CT image. Slice index 72.
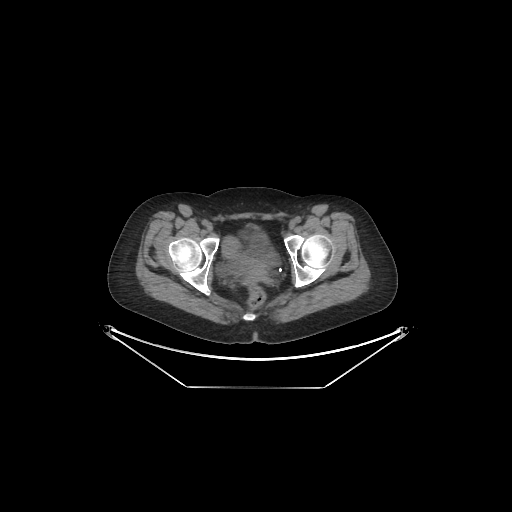

<segmentation>
  <urinary_bladder>221 225 280 273</urinary_bladder>
</segmentation>